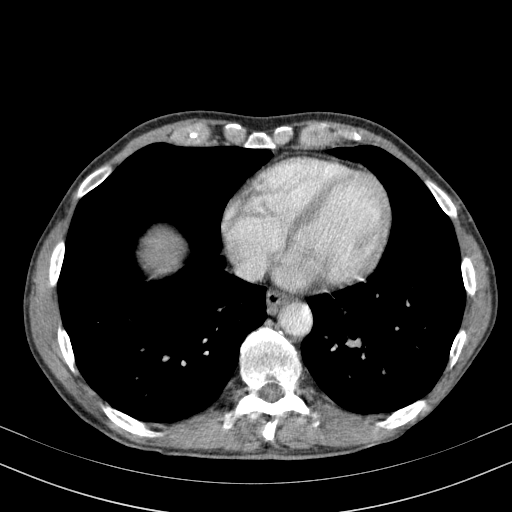
CT image | Liver
The liver is at left=145, top=236, right=178, bottom=273.